Slice index 66
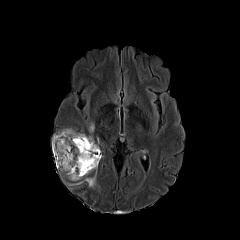
FLAIR MRI.
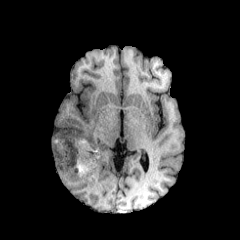
T1-weighted magnetic resonance of the same slice.
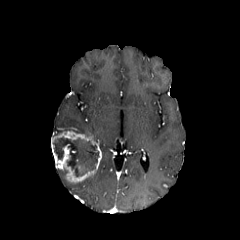
Post-contrast T1-weighted MR.
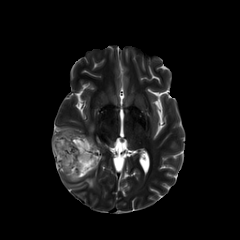
T2-weighted MR.
Annotated regions:
- enhancing tumor: 52:131:101:182
- non-enhancing tumor core: 53:136:99:176
- edema: 83:173:96:188